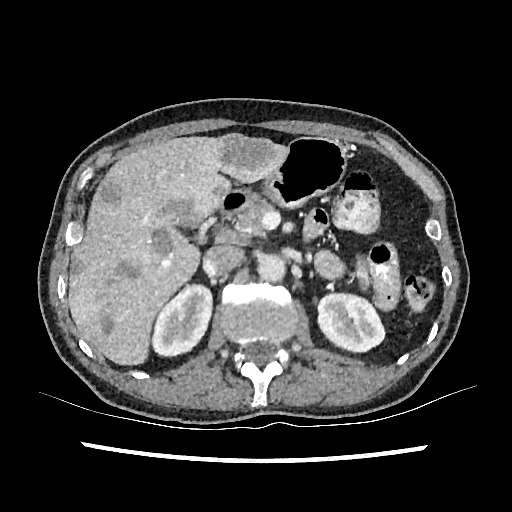 Liver | CT scan slice
<segmentation>
  <kidney>l=318, t=294, r=384, b=351; l=153, t=285, r=211, b=357</kidney>
  <liver>l=69, t=137, r=286, b=364</liver>
  <hepatic_lesion>l=99, t=181, r=124, b=205; l=70, t=256, r=85, b=275; l=100, t=315, r=114, b=335; l=164, t=201, r=198, b=225; l=151, t=227, r=173, b=255; l=219, t=135, r=274, b=168; l=215, t=186, r=224, b=196; l=117, t=261, r=141, b=279; l=105, t=279, r=116, b=284</hepatic_lesion>
</segmentation>